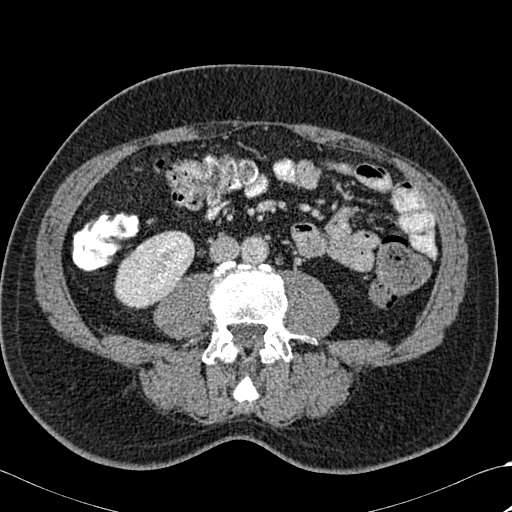
Abdomen. CT.
The kidney lies within [115, 232, 193, 307]. 2 bone regions are bounded by [234, 372, 257, 401], [202, 261, 313, 364].